Slice 468 of 683. CT image.

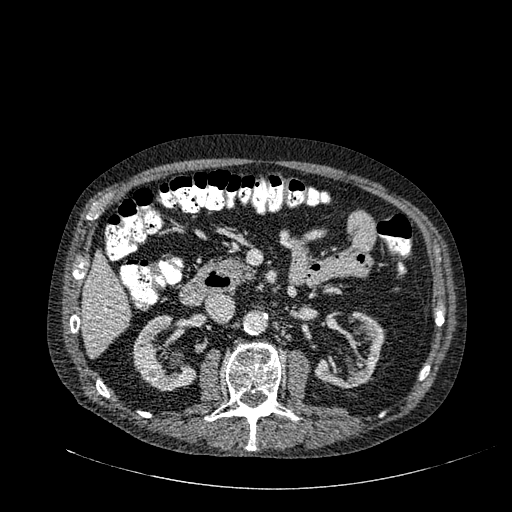
The liver lies within 82:251:129:358. 2 kidney regions appear at 315:311:384:388, 132:315:196:390.